Brain, Field of view 240x240 mm
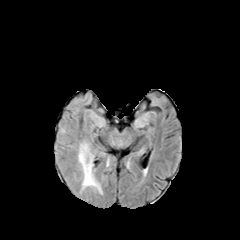
FLAIR MR image.
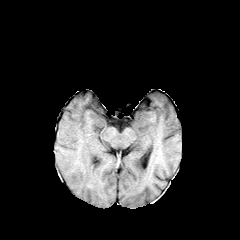
T1-weighted MR of the same slice.
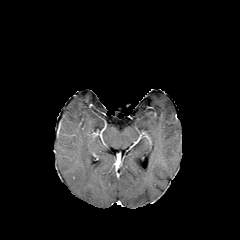
Post-contrast T1-weighted magnetic resonance.
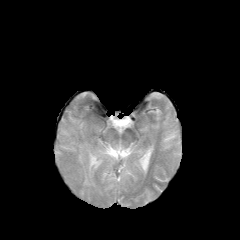
T2-weighted MR.
Edema: bounding box rect(78, 143, 101, 191).